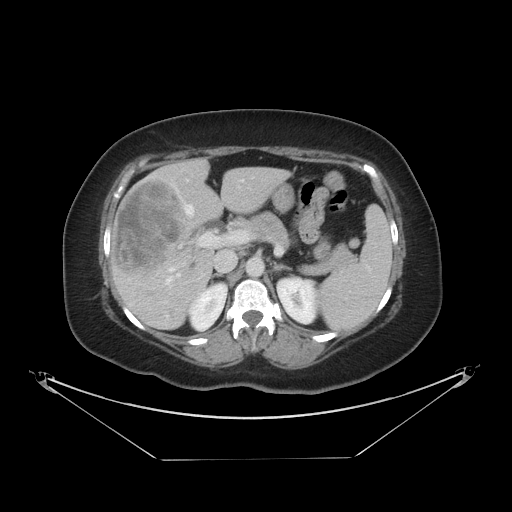
512x512; CT

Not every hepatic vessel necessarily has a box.
Findings:
• hepatic vessel: bbox(179, 244, 181, 246); bbox(168, 268, 175, 271); bbox(185, 179, 188, 181); bbox(166, 276, 173, 283); bbox(177, 273, 179, 276); bbox(197, 235, 204, 246); bbox(185, 205, 192, 214)
• liver tumor: bbox(112, 181, 184, 272)